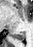 Hippocampus, 33x47, MR image
posterior hippocampus: box=[14, 32, 24, 40]